Medial temporal lobe. Image size 39x50. Slice index 15. MRI.

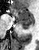
2 posterior hippocampus regions are located at {"x1": 17, "y1": 22, "x2": 20, "y2": 24}, {"x1": 21, "y1": 21, "x2": 32, "y2": 28}. The anterior hippocampus is bounded by {"x1": 11, "y1": 7, "x2": 32, "y2": 21}.